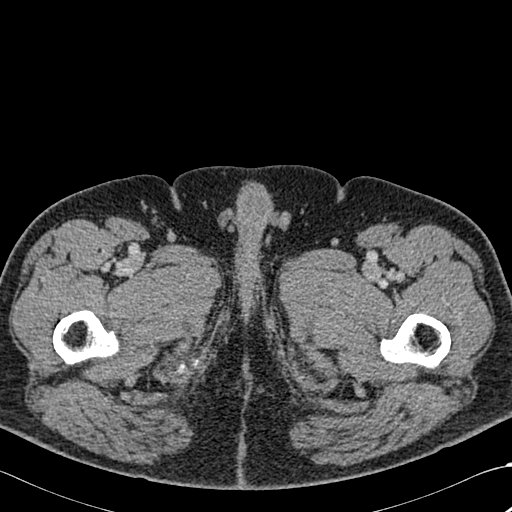 CT scan slice

2 bone regions are located at (x1=381, y1=313, x2=450, y2=367), (x1=53, y1=310, x2=118, y2=363).